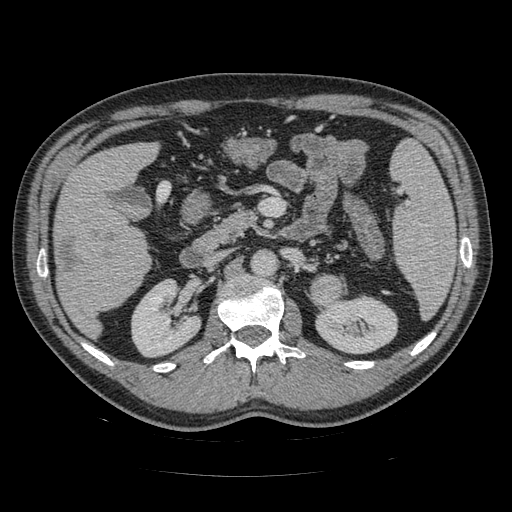

Abdomen, 512x512 px, CT
Segmented structures:
* pancreatic tumor: [310,274,342,305]
* pancreas: [217,211,253,237]